Slice index 140; 512x512; CT image 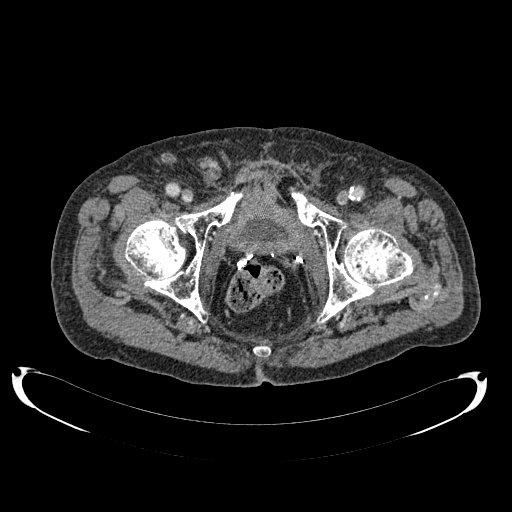
The urinary bladder is bounded by (left=241, top=218, right=287, bottom=242).